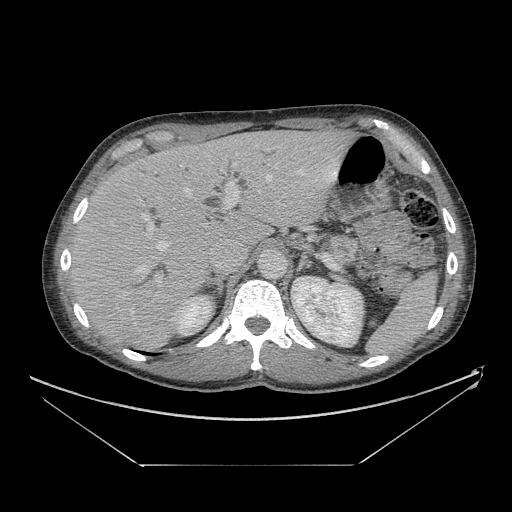

CT scan slice
Pancreas: bounding box (x1=324, y1=234, x2=358, y2=264).